CT; Image size 512x512

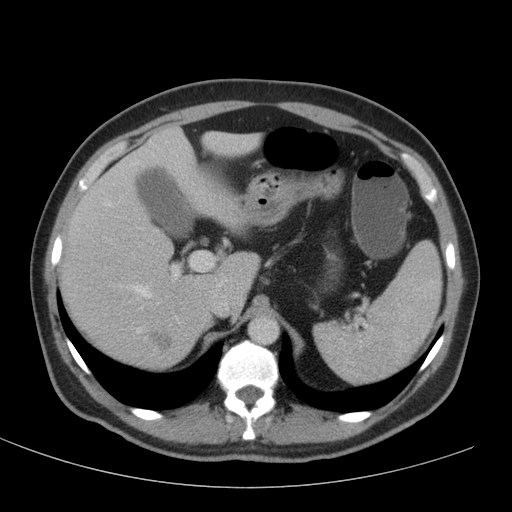 2 liver regions appear at x1=203, y1=134, x2=258, y2=154; x1=59, y1=127, x2=258, y2=366. The focal liver lesion is bounded by x1=148, y1=331, x2=175, y2=354.